Slice 91/164. CT scan slice.
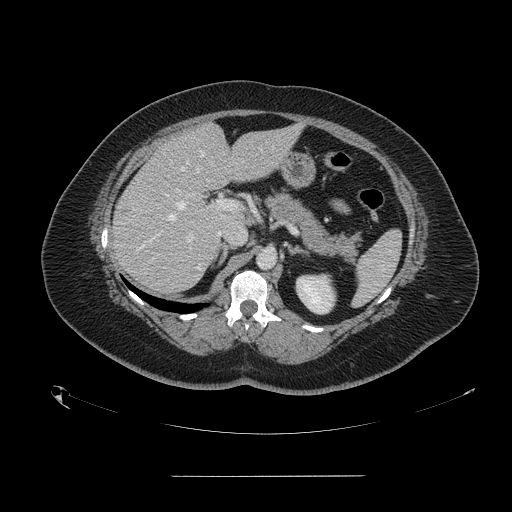
{
  "spleen": [
    "(352, 231, 401, 307)"
  ]
}